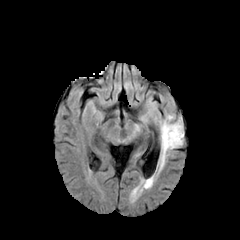
FLAIR MR image.
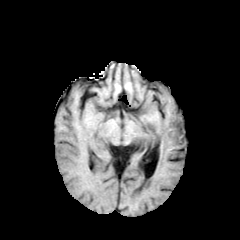
T1-weighted magnetic resonance.
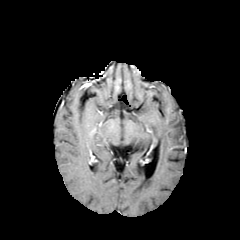
Post-contrast T1-weighted MRI.
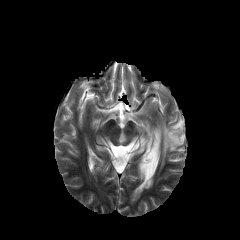
T2-weighted MRI.
Head
edema:
  - x1=131 y1=113 x2=184 y2=200